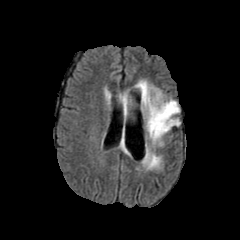
FLAIR magnetic resonance.
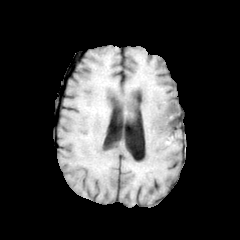
T1-weighted MR image.
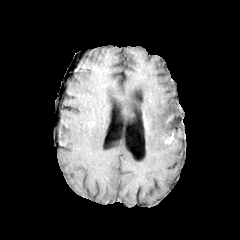
Post-contrast T1-weighted magnetic resonance.
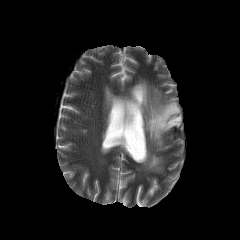
T2-weighted magnetic resonance.
Head
Segmented structures:
• non-enhancing tumor core: 166:104:177:113
• edema: 132:80:181:170, 120:89:135:118